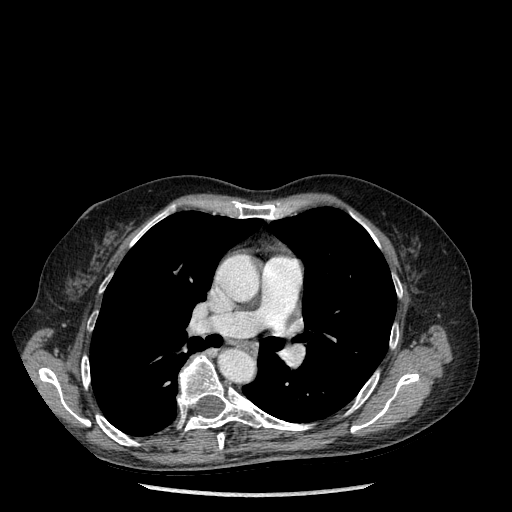

Chest | CT image
lung: (x1=90, y1=211, x2=262, y2=436), (x1=242, y1=207, x2=396, y2=422) | bone: (x1=217, y1=432, x2=224, y2=449), (x1=38, y1=367, x2=90, y2=426), (x1=393, y1=275, x2=402, y2=297), (x1=231, y1=201, x2=282, y2=219), (x1=130, y1=205, x2=174, y2=246), (x1=346, y1=371, x2=379, y2=414), (x1=351, y1=372, x2=419, y2=433), (x1=87, y1=314, x2=95, y2=330), (x1=350, y1=212, x2=380, y2=247), (x1=81, y1=356, x2=90, y2=388), (x1=390, y1=324, x2=398, y2=348), (x1=99, y1=275, x2=110, y2=292), (x1=177, y1=354, x2=310, y2=431), (x1=96, y1=414, x2=140, y2=445)